Field of view 240 mm wide, 1.00 mm slice spacing, 240x240, Slice 114 of 155
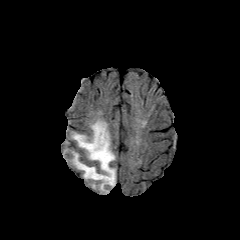
FLAIR magnetic resonance.
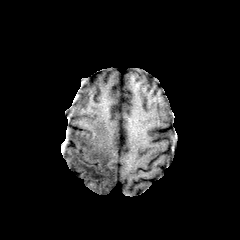
T1-weighted MR of the same slice.
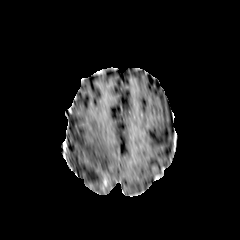
Post-contrast T1-weighted magnetic resonance.
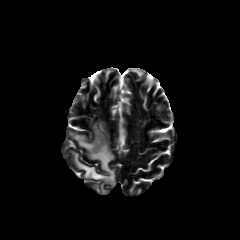
T2-weighted MRI.
non-enhancing tumor core: rect(93, 171, 103, 186) | edema: rect(71, 121, 115, 193)